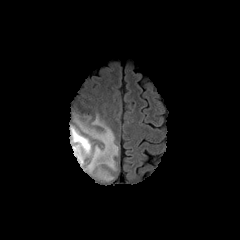
FLAIR MRI.
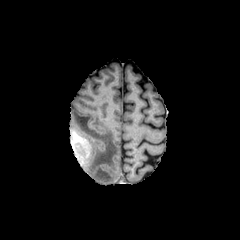
T1-weighted MR.
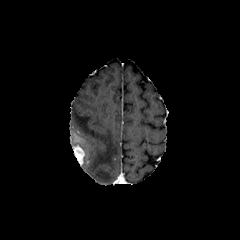
Same slice, post-contrast T1-weighted MRI.
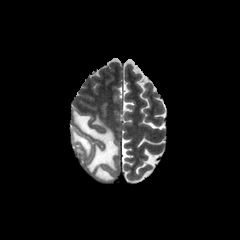
T2-weighted MRI of the same slice.
Image size 240x240; Brain
Non-enhancing tumor core — box(72, 132, 90, 151).
Edema — box(96, 170, 113, 180); box(74, 110, 117, 170).
Enhancing tumor — box(74, 146, 83, 163).